Slice 128 of 155 | Image size 240x240
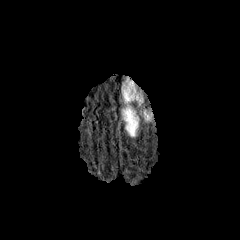
FLAIR MRI.
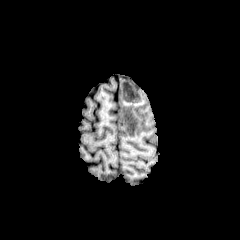
Same slice, T1-weighted MR image.
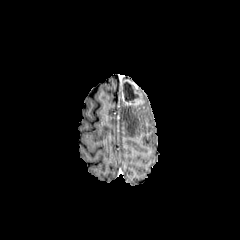
Post-contrast T1-weighted magnetic resonance.
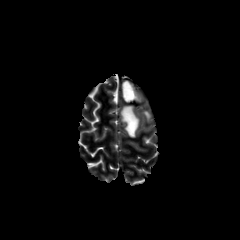
Same slice, T2-weighted MR image.
enhancing_tumor:
  - l=121, t=80, r=144, b=105
non-enhancing_tumor_core:
  - l=123, t=81, r=140, b=101
edema:
  - l=143, t=110, r=153, b=122
  - l=121, t=106, r=139, b=137